CT image | Slice 42/55

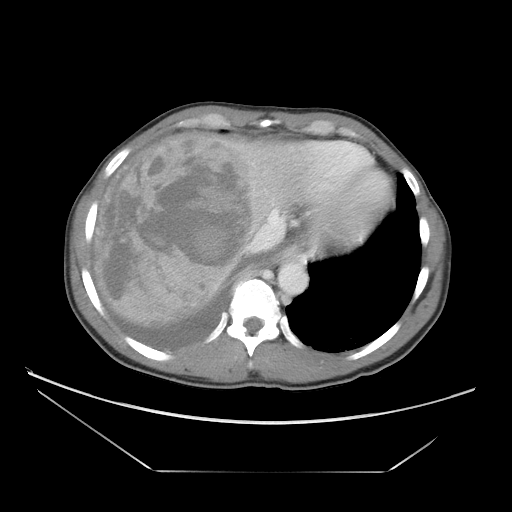

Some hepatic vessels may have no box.
Liver tumor = box=[94, 135, 262, 323].
Hepatic vessel = box=[273, 210, 276, 212]; box=[280, 217, 284, 222].